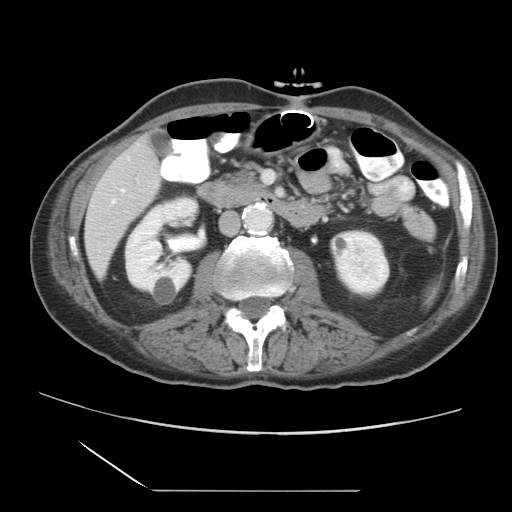 CT image
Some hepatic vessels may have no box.
Hepatic vessel: bbox=[122, 189, 124, 192]; bbox=[128, 157, 129, 158]; bbox=[112, 199, 116, 203].